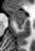 Medial temporal lobe, MR

- posterior hippocampus: bbox=[14, 20, 24, 29]
- anterior hippocampus: bbox=[7, 7, 25, 19]